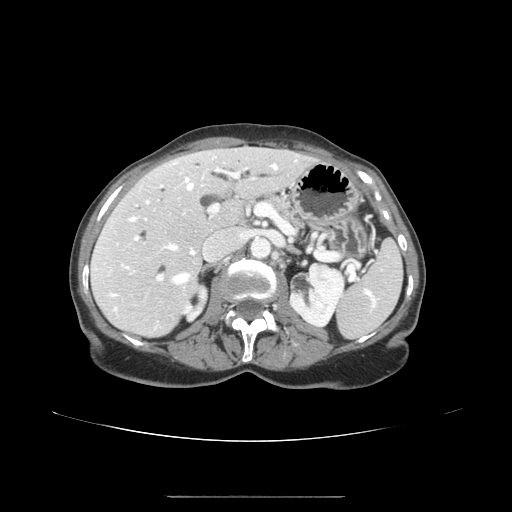 CT. Pancreas = box=[269, 196, 303, 227].